Computed tomography | Slice index 324 | Liver 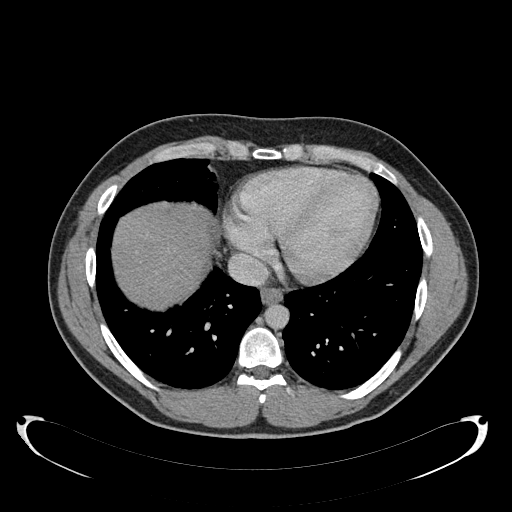
liver:
  - (114, 205, 212, 305)